Image size 240x240, Slice index 73
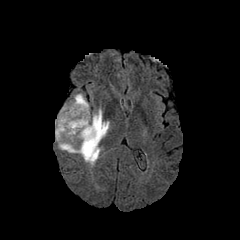
FLAIR MR image.
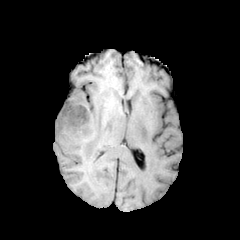
T1-weighted MR image.
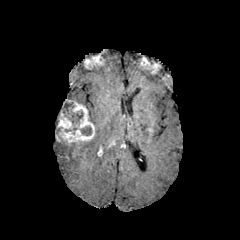
Post-contrast T1-weighted MR of the same slice.
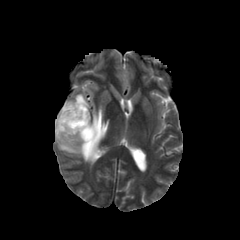
T2-weighted MRI of the same slice.
Edema: bounding box region(57, 93, 110, 166).
Non-enhancing tumor core: bounding box region(69, 112, 82, 134); region(80, 126, 92, 135); region(64, 103, 74, 111).
Enhancing tumor: bounding box region(55, 103, 94, 142).